Slice index 458, Abdomen, CT image
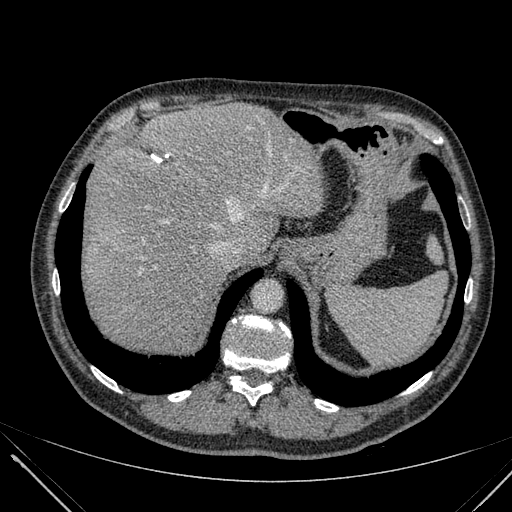

{
  "focal_liver_lesion": [
    "region(162, 157, 172, 164)",
    "region(143, 146, 163, 154)"
  ],
  "liver": [
    "region(82, 103, 323, 352)"
  ]
}